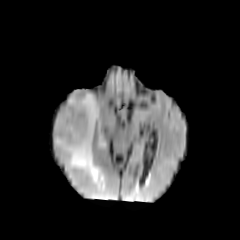
FLAIR magnetic resonance.
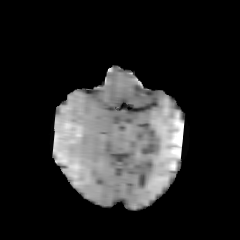
T1-weighted magnetic resonance.
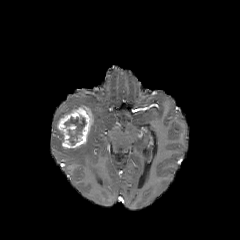
Post-contrast T1-weighted magnetic resonance.
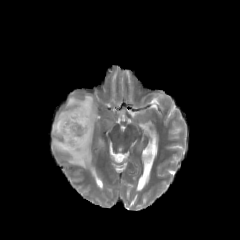
T2-weighted MRI of the same slice.
Brain
Enhancing tumor = [57, 104, 93, 149].
Non-enhancing tumor core = [64, 115, 86, 144].
Edema = [53, 91, 99, 182].